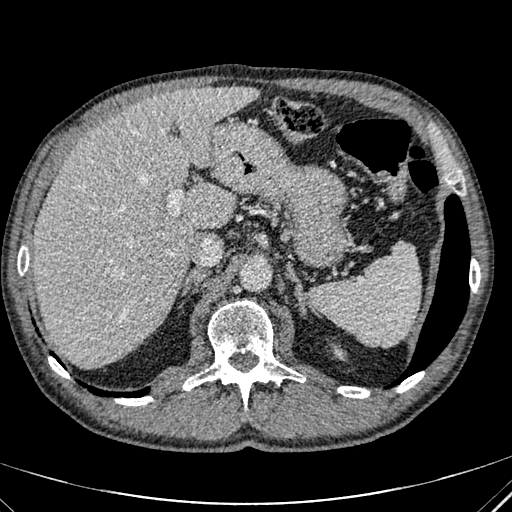 CT scan slice; Image size 512x512
Hepatic lesion: bounding box 163:94:171:103.
Liver: bounding box 35:86:258:366.